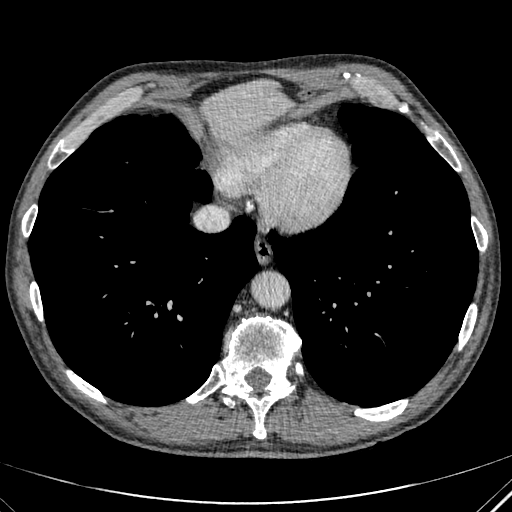 Abdomen, CT scan slice
liver:
  - x1=202 y1=79 x2=291 y2=142